CT scan slice | Abdomen

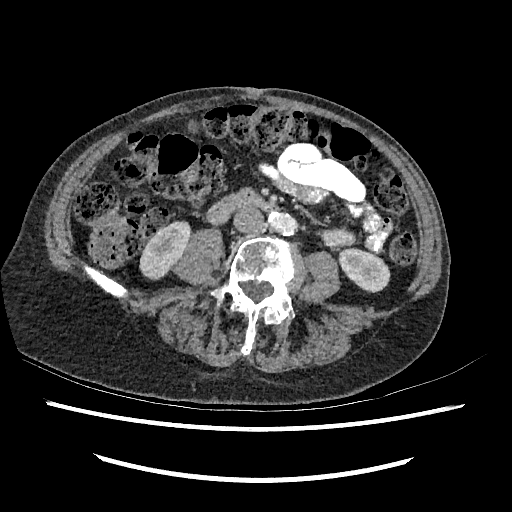
Kidney: [141,224,189,278], [339,249,389,291].